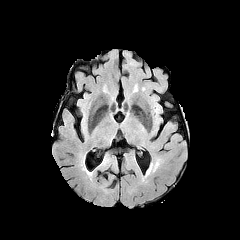
FLAIR MRI.
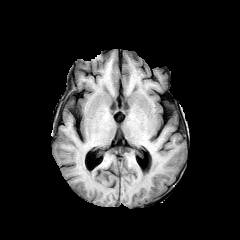
T1-weighted MR.
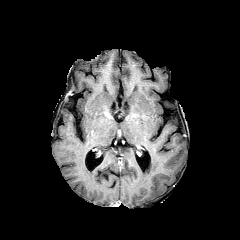
Post-contrast T1-weighted magnetic resonance of the same slice.
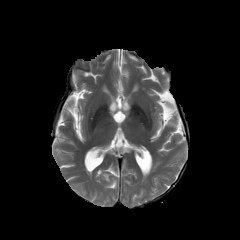
T2-weighted MR of the same slice.
Edema at rect(144, 162, 158, 177).